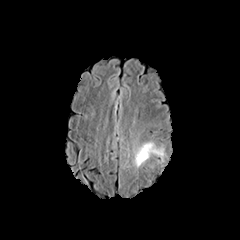
FLAIR MRI.
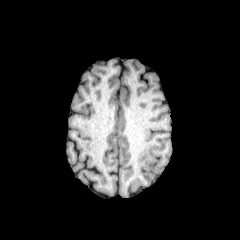
T1-weighted MR.
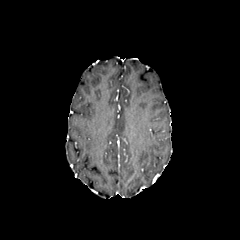
Post-contrast T1-weighted MRI.
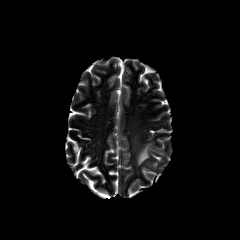
T2-weighted MRI.
Brain
Edema: bounding box <box>136,142,153,165</box>.